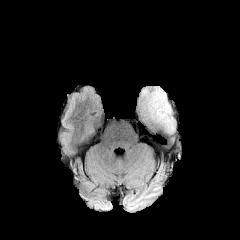
FLAIR MR image.
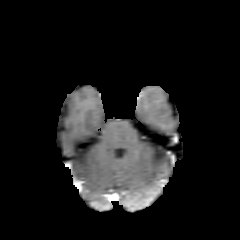
T1-weighted MR.
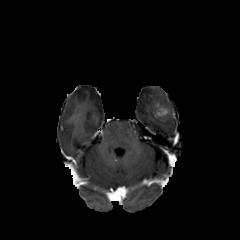
Same slice, post-contrast T1-weighted MRI.
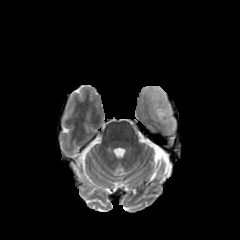
Same slice, T2-weighted MR.
Head
The edema appears at {"x1": 149, "y1": 90, "x2": 175, "y2": 133}. The enhancing tumor is located at {"x1": 157, "y1": 108, "x2": 167, "y2": 115}.